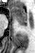
Medial temporal lobe; MR
Posterior hippocampus — rect(20, 24, 26, 25).
Anterior hippocampus — rect(12, 7, 26, 23).